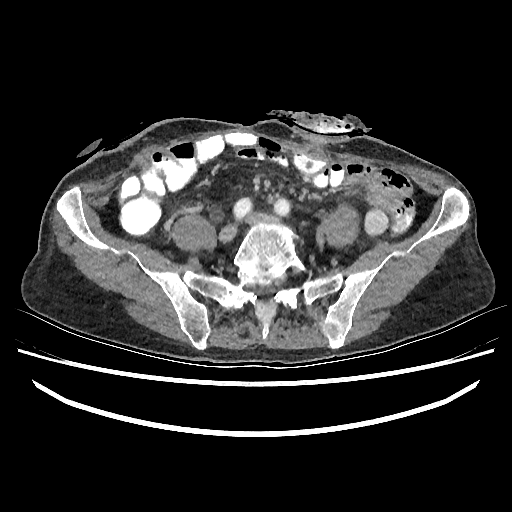

CT scan slice | 512x512 px | Abdomen
kidney: {"x1": 390, "y1": 251, "x2": 405, "y2": 256}, {"x1": 365, "y1": 210, "x2": 387, "y2": 233}